240x240, Field of view 240x240 mm
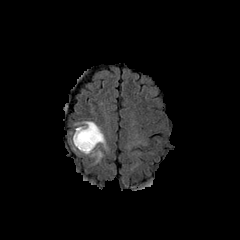
FLAIR MR image.
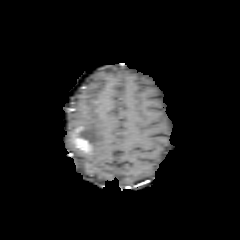
T1-weighted magnetic resonance of the same slice.
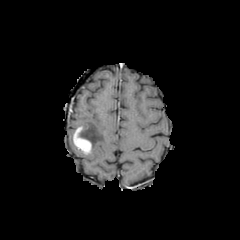
Post-contrast T1-weighted MR.
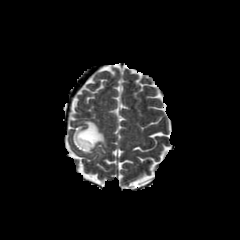
T2-weighted MR image.
The enhancing tumor is at (73,126,91,154). 2 edema regions are located at (92,150,102,160), (82,121,106,153). The non-enhancing tumor core appears at (80,128,96,147).